FLAIR MR image.
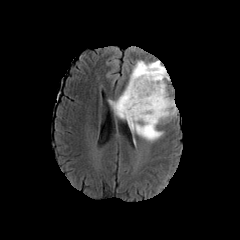
T1-weighted MR image.
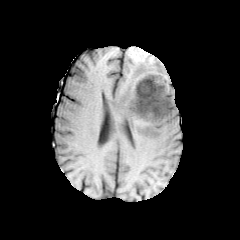
Post-contrast T1-weighted MR image.
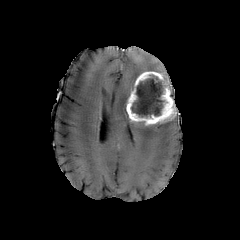
T2-weighted magnetic resonance.
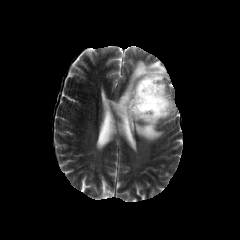
The edema is located at x1=108, y1=59, x2=170, y2=142. The enhancing tumor appears at x1=126, y1=72, x2=178, y2=126. The non-enhancing tumor core appears at x1=131, y1=76, x2=164, y2=116.